CT slice; Abdomen; Slice 398 of 908

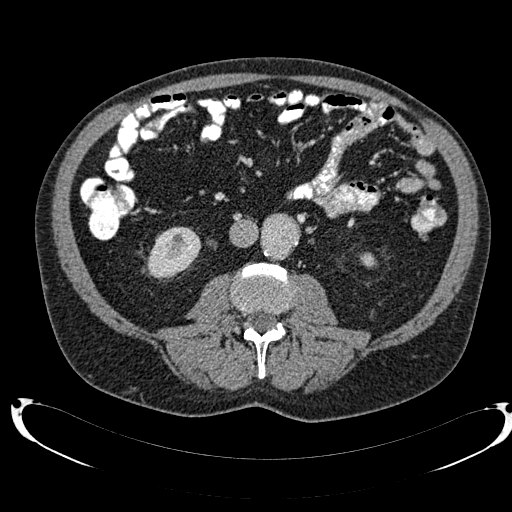

kidney:
  - [x1=147, y1=227, x2=200, y2=278]
  - [x1=360, y1=253, x2=375, y2=266]